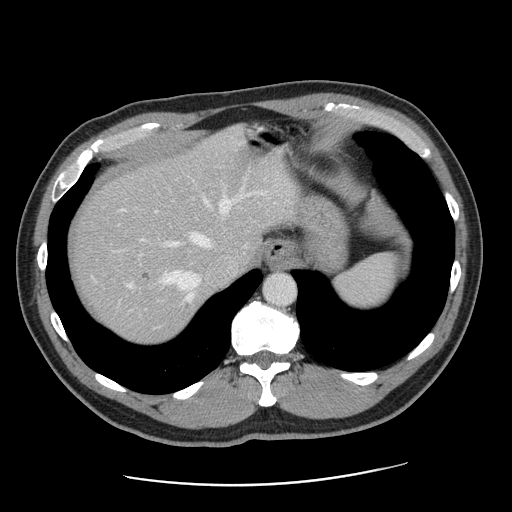 CT image, Abdomen
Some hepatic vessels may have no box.
Liver tumor: l=140, t=270, r=152, b=282; l=182, t=301, r=192, b=310.
Hepatic vessel: l=191, t=232, r=248, b=283; l=204, t=196, r=208, b=202; l=128, t=282, r=133, b=287; l=161, t=271, r=198, b=300; l=220, t=192, r=231, b=212; l=157, t=210, r=158, b=211.